Slice index 53
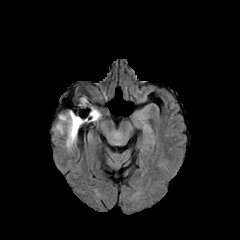
FLAIR MR image.
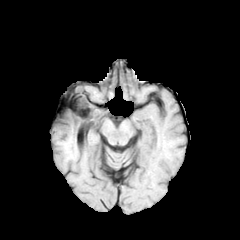
T1-weighted MR image of the same slice.
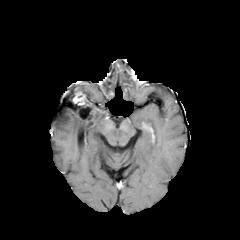
Post-contrast T1-weighted MR.
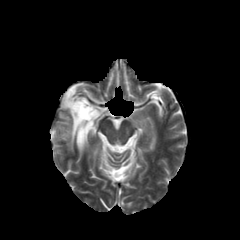
T2-weighted MR image.
The non-enhancing tumor core lies within bbox(72, 112, 81, 129). 2 edema regions are located at bbox(54, 110, 101, 149); bbox(74, 108, 87, 117).